Brain
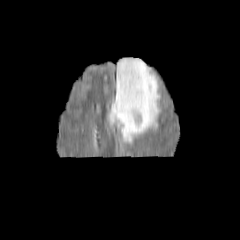
FLAIR magnetic resonance.
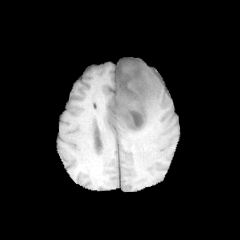
T1-weighted MR of the same slice.
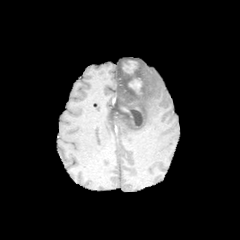
Post-contrast T1-weighted MR image of the same slice.
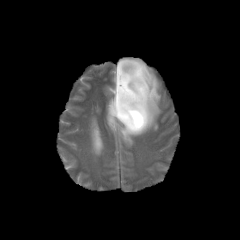
T2-weighted MRI.
The edema lies within [107,57,159,144]. 2 enhancing tumor regions are bounded by [123,60,137,73], [128,79,141,92]. The non-enhancing tumor core is at [116,60,145,128].